FLAIR magnetic resonance.
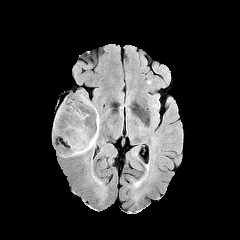
T1-weighted magnetic resonance.
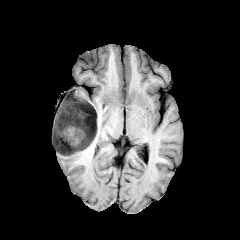
Post-contrast T1-weighted MR image.
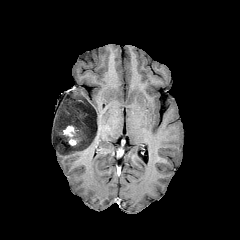
T2-weighted magnetic resonance.
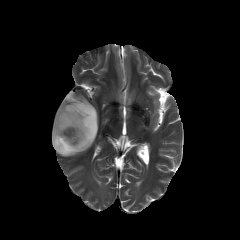
<segmentation>
  <enhancing_tumor>64, 125, 76, 145</enhancing_tumor>
  <non-enhancing_tumor_core>54, 98, 97, 154</non-enhancing_tumor_core>
  <edema>57, 146, 93, 156</edema>
</segmentation>